CT slice, Slice 70/114, Field of view 367 mm wide, 5.00 mm slice spacing
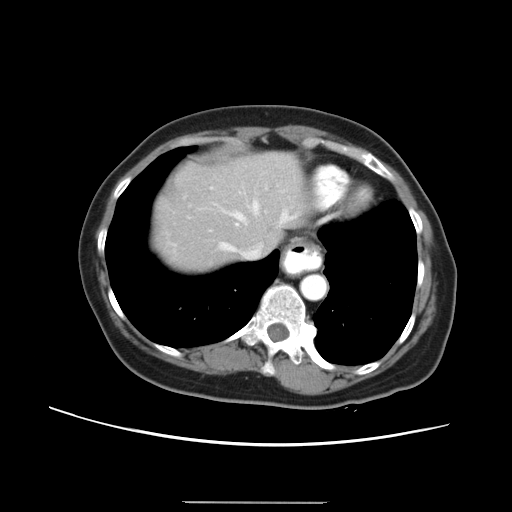
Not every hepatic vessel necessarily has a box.
{
  "hepatic_vessel": [
    "x1=252 y1=200 x2=258 y2=213",
    "x1=222 y1=209 x2=246 y2=225",
    "x1=220 y1=242 x2=234 y2=250"
  ]
}